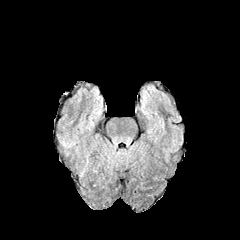
FLAIR magnetic resonance.
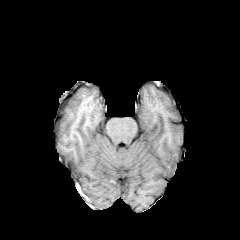
T1-weighted MR image.
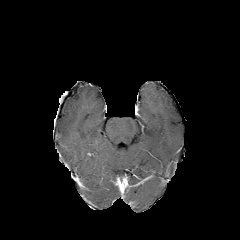
Post-contrast T1-weighted magnetic resonance of the same slice.
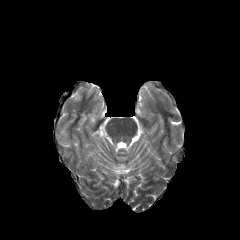
T2-weighted magnetic resonance.
Findings:
- edema: l=85, t=134, r=105, b=171; l=91, t=108, r=101, b=123